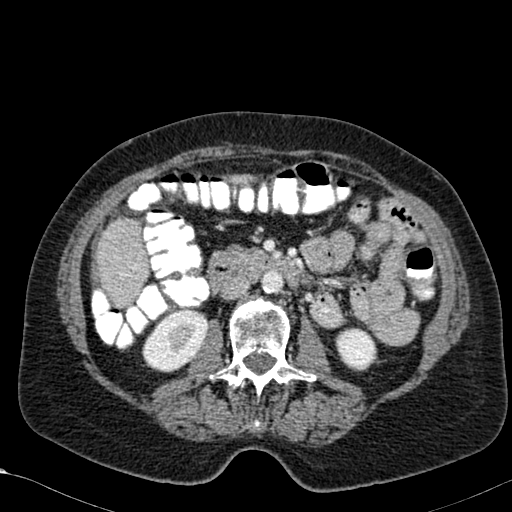 CT slice, 512x512

2 kidney regions appear at 143,303,208,371; 336,329,375,369. 2 liver regions appear at 97,218,147,307; 231,175,252,183.